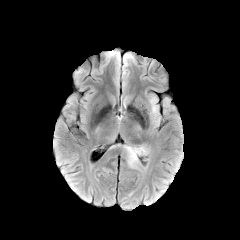
FLAIR MR.
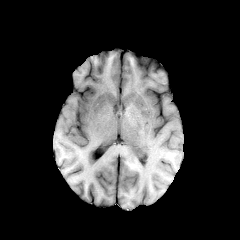
T1-weighted magnetic resonance.
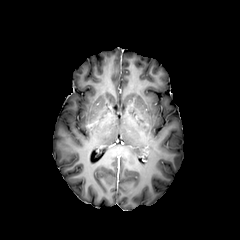
Post-contrast T1-weighted MR.
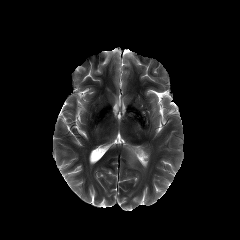
T2-weighted MR image.
240x240
non-enhancing_tumor_core:
  - 124,146,138,163
edema:
  - 150,96,160,125
  - 131,145,145,154